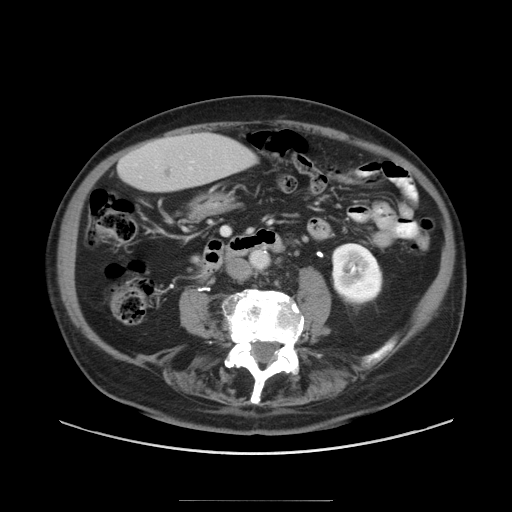
Image size 512x512, CT image
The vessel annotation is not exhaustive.
hepatic vessel: 190 167 192 169